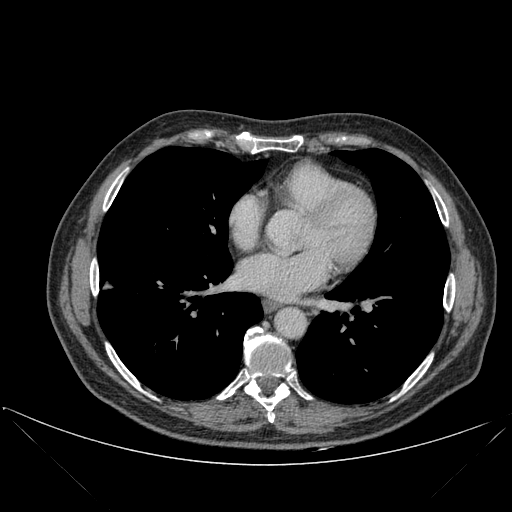

CT slice, Image size 512x512

lung: bbox(296, 148, 449, 403); bbox(97, 146, 266, 399) | bone: bbox(443, 274, 454, 311); bbox(398, 354, 432, 395); bbox(433, 190, 448, 225); bbox(106, 343, 143, 391); bbox(103, 174, 122, 210); bbox(90, 259, 98, 295); bbox(217, 327, 293, 422); bbox(251, 136, 302, 153)